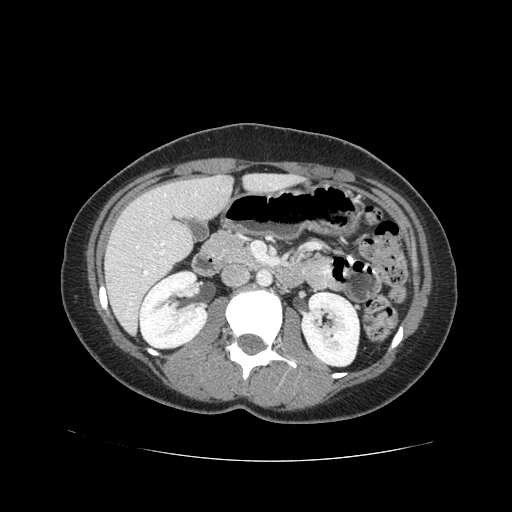

CT slice
pancreas:
  - (left=205, top=232, right=254, bottom=266)